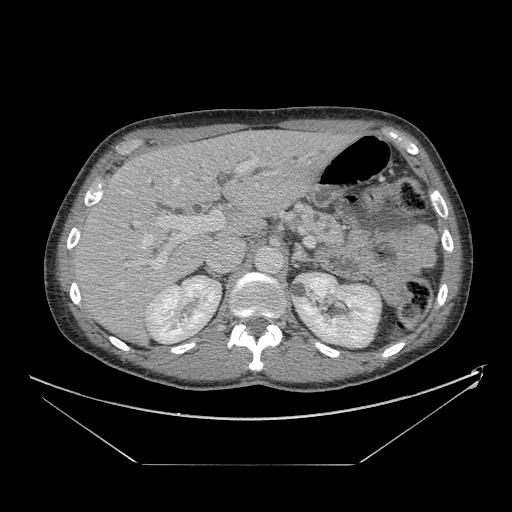 CT.

pancreas:
  - 301, 205, 346, 248